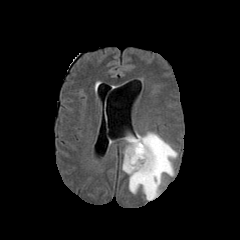
FLAIR magnetic resonance.
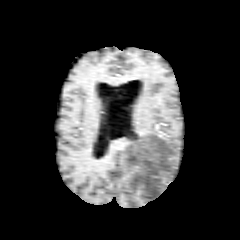
Same slice, T1-weighted MRI.
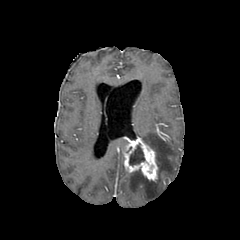
Post-contrast T1-weighted MR image of the same slice.
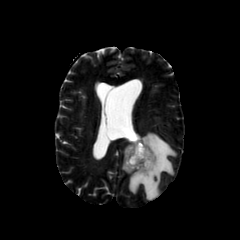
T2-weighted MRI.
Brain.
Annotated regions:
* enhancing tumor: (left=124, top=136, right=158, bottom=181)
* non-enhancing tumor core: (left=129, top=145, right=144, bottom=165)
* edema: (left=122, top=131, right=177, bottom=200)